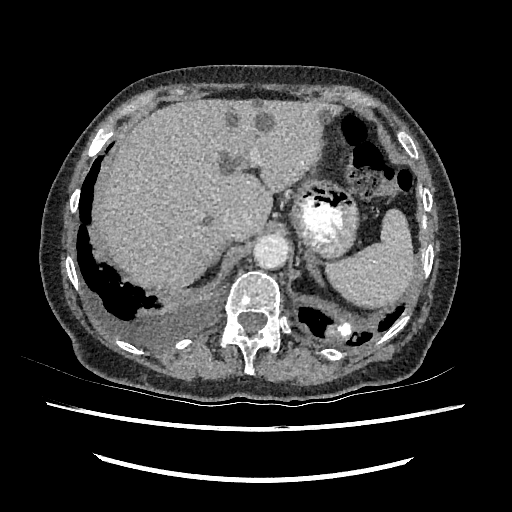

CT slice. Abdomen.

<segmentation>
  <liver_lesion>202 216 212 225, 255 113 274 131, 220 153 240 176, 253 101 263 107, 318 108 331 124, 226 110 238 128</liver_lesion>
  <liver>101 100 341 289</liver>
</segmentation>